512x512 | CT image 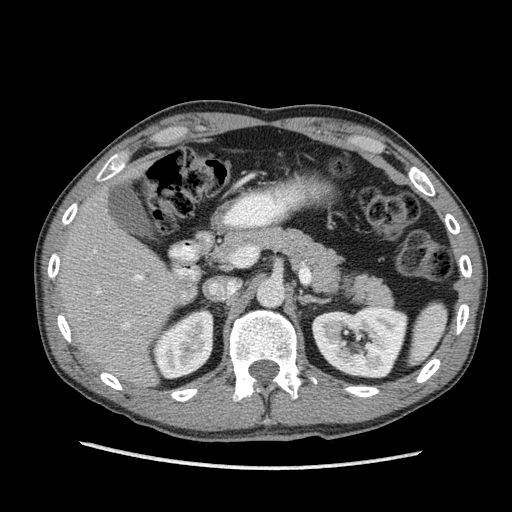 Kidney: left=156, top=312, right=212, bottom=377; left=313, top=307, right=405, bottom=376.
Liver: left=55, top=169, right=185, bottom=389.